Slice 60 of 155
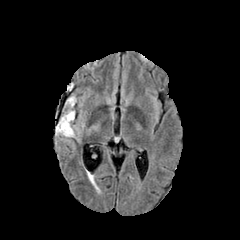
FLAIR MRI.
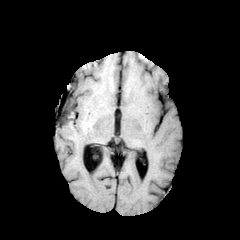
T1-weighted MR image.
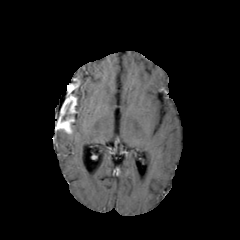
Post-contrast T1-weighted MR image of the same slice.
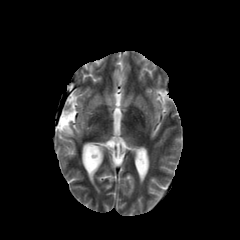
T2-weighted MR image of the same slice.
Non-enhancing tumor core — [x1=56, y1=109, x2=77, y2=126].
Edema — [x1=55, y1=114, x2=86, y2=146].
Enhancing tumor — [x1=56, y1=116, x2=73, y2=133], [x1=61, y1=93, x2=75, y2=118].